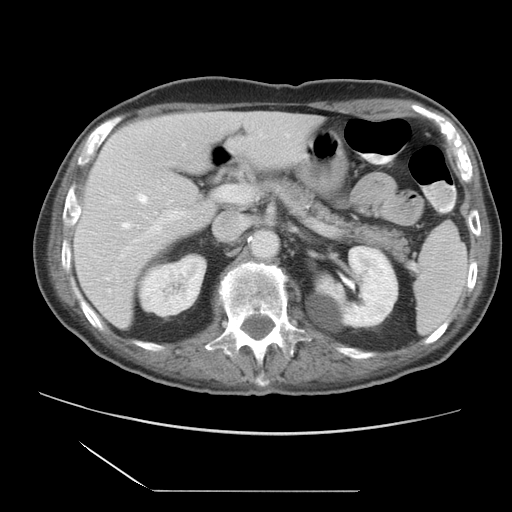

512x512. CT.

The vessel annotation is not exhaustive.
Annotated regions:
• hepatic vessel: x1=216, y1=186, x2=251, y2=200; x1=123, y1=221, x2=132, y2=228; x1=108, y1=289, x2=110, y2=291; x1=133, y1=210, x2=185, y2=242; x1=136, y1=192, x2=148, y2=204